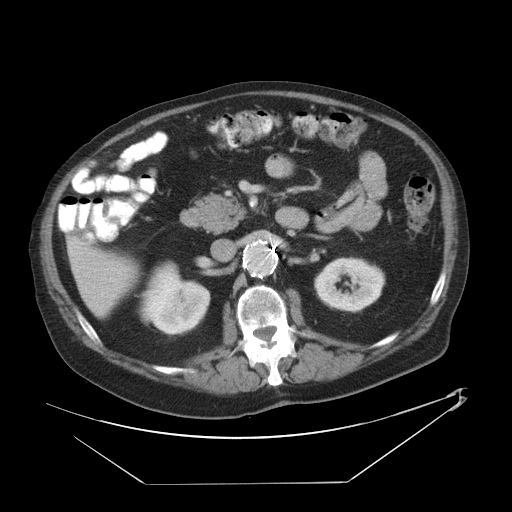 512x512 px, CT
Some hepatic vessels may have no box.
3 hepatic vessel regions are bounded by {"x1": 72, "y1": 259, "x2": 75, "y2": 262}, {"x1": 69, "y1": 238, "x2": 80, "y2": 250}, {"x1": 70, "y1": 252, "x2": 73, "y2": 255}.